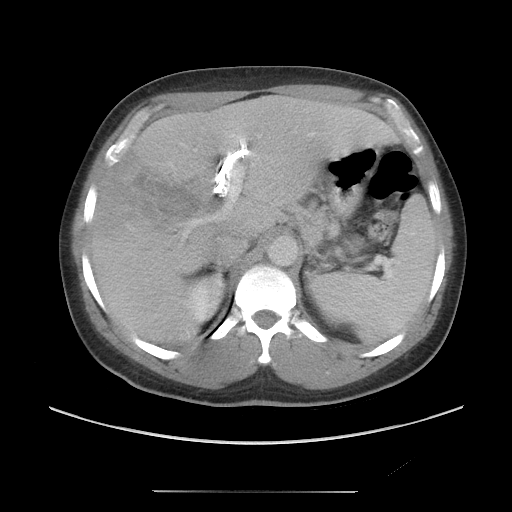

CT image | 512x512 px

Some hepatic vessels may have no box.
Segmented structures:
* liver tumor: 95, 151, 212, 234
* hepatic vessel: 130, 229, 134, 230; 181, 216, 209, 243